CT slice
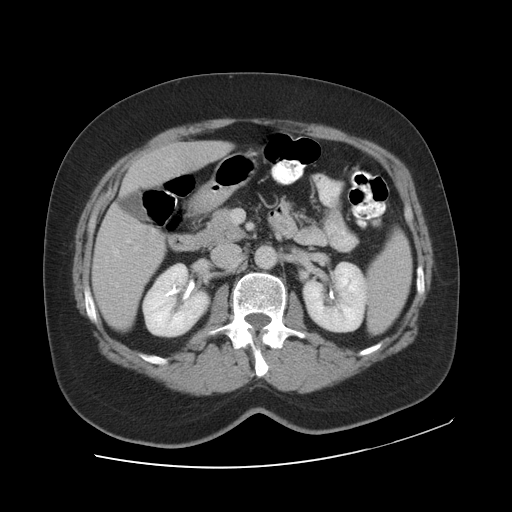 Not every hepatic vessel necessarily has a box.
Annotated regions:
• hepatic vessel: left=135, top=247, right=137, bottom=249; left=116, top=283, right=118, bottom=286; left=129, top=184, right=132, bottom=186; left=131, top=235, right=132, bottom=237; left=114, top=249, right=118, bottom=256; left=127, top=240, right=129, bottom=242